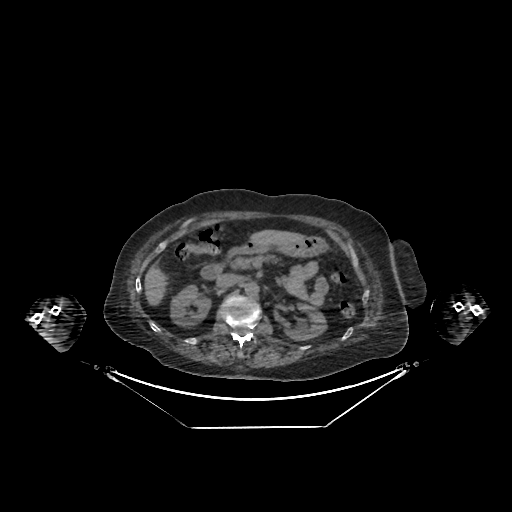

CT scan slice
kidney: (left=170, top=285, right=211, bottom=326), (left=279, top=303, right=327, bottom=340) | liver: (left=247, top=229, right=309, bottom=247), (left=144, top=259, right=169, bottom=305)